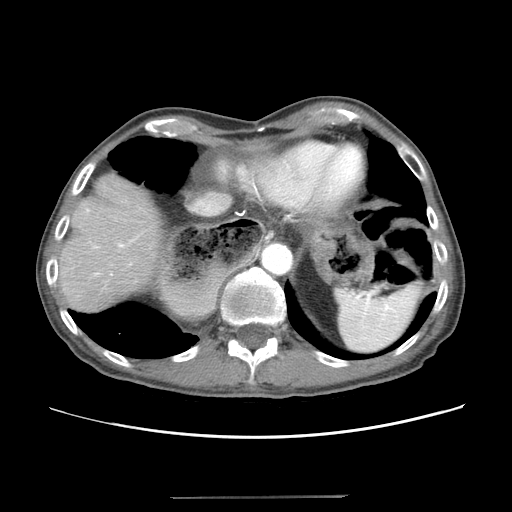

CT image. The colon tumor is bounded by box=[312, 224, 374, 285].